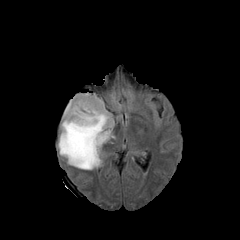
FLAIR magnetic resonance.
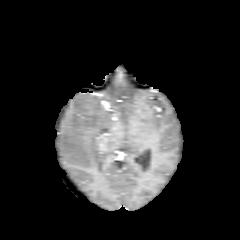
Same slice, T1-weighted MR.
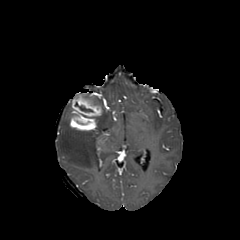
Post-contrast T1-weighted MRI of the same slice.
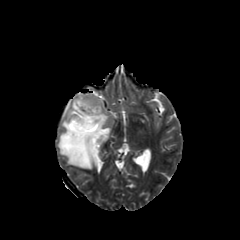
Same slice, T2-weighted MR.
240x240.
{
  "non-enhancing_tumor_core": [
    "(75,102,92,111)"
  ],
  "enhancing_tumor": [
    "(69,94,102,130)"
  ],
  "edema": [
    "(58,99,114,169)"
  ]
}